Brain; Slice index 103
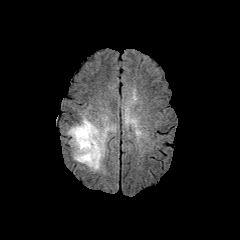
FLAIR MR image.
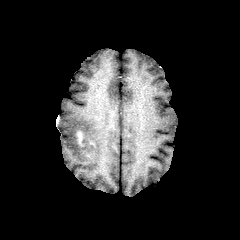
T1-weighted magnetic resonance.
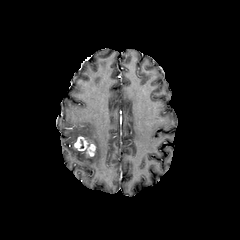
Same slice, post-contrast T1-weighted MR.
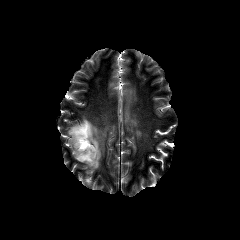
T2-weighted MRI.
2 edema regions are located at left=66, top=116, right=119, bottom=171; left=122, top=106, right=135, bottom=127. The enhancing tumor is located at left=74, top=136, right=95, bottom=156.